Liver; Computed tomography 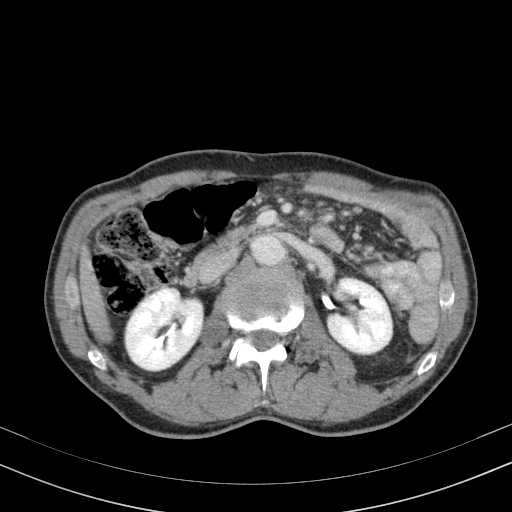

The liver is at {"x1": 79, "y1": 243, "x2": 111, "y2": 344}. 2 kidney regions appear at {"x1": 328, "y1": 279, "x2": 391, "y2": 352}, {"x1": 126, "y1": 289, "x2": 202, "y2": 369}.